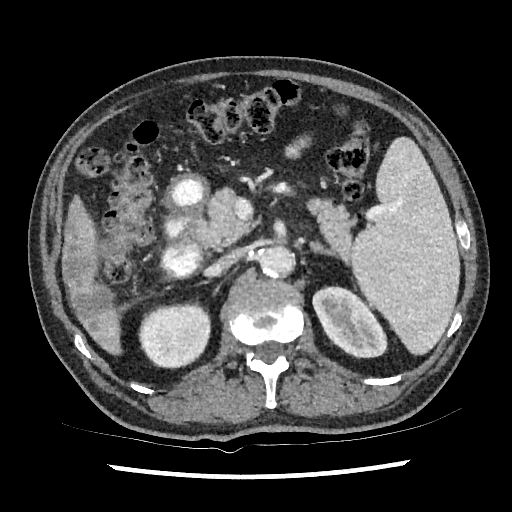
Abdomen; CT
2 hepatic lesion regions are located at bbox=[64, 217, 96, 286]; bbox=[72, 286, 111, 332]. 4 liver regions are located at bbox=[64, 236, 71, 257]; bbox=[82, 301, 120, 352]; bbox=[67, 198, 98, 266]; bbox=[68, 267, 109, 300]. 2 kidney regions are bounded by bbox=[140, 305, 209, 367]; bbox=[313, 287, 386, 357].